Slice 45/83. Computed tomography.
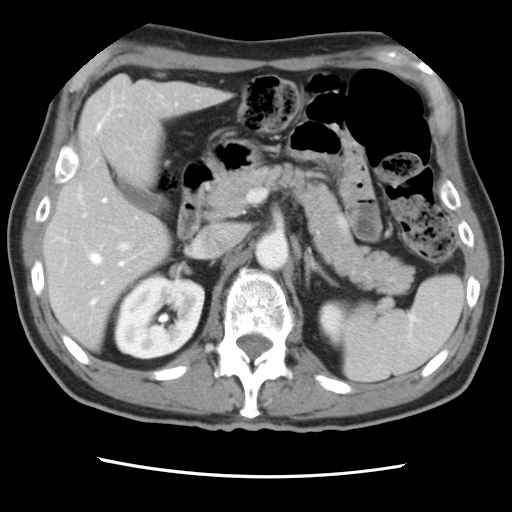
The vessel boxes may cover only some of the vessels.
13 hepatic vessel regions appear at 60 237 66 241, 83 213 86 216, 111 104 113 108, 97 122 102 130, 102 281 104 283, 104 199 105 200, 119 262 123 265, 78 186 81 198, 176 103 177 105, 120 243 127 249, 91 299 95 304, 89 253 101 263, 106 110 109 115.